CT slice; Image width 320 mm; 512x512 px; Lower abdomen 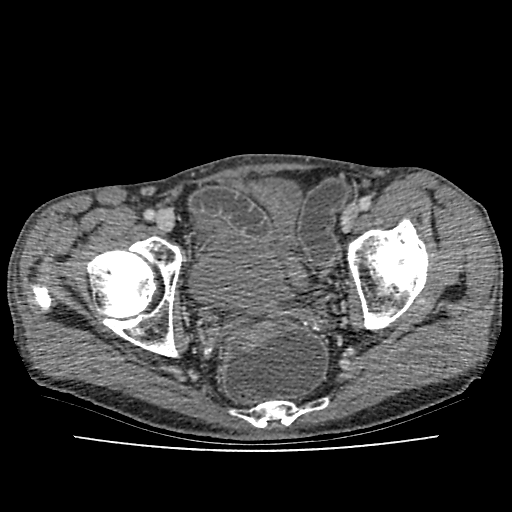 urinary bladder: (188, 178, 303, 308)